Image width 240 mm
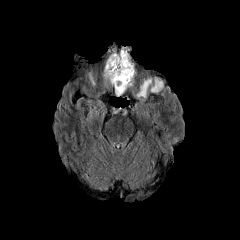
FLAIR magnetic resonance.
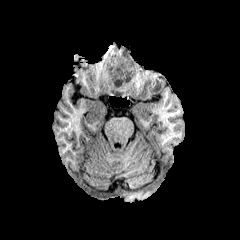
Same slice, T1-weighted MRI.
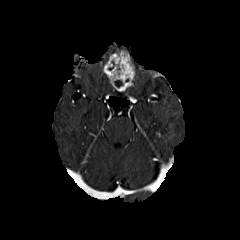
Post-contrast T1-weighted magnetic resonance.
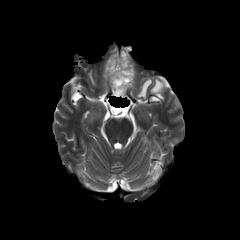
T2-weighted MR image of the same slice.
edema:
  - 150, 78, 163, 93
  - 137, 77, 152, 97
non-enhancing_tumor_core:
  - 114, 80, 122, 87
enhancing_tumor:
  - 102, 48, 137, 92